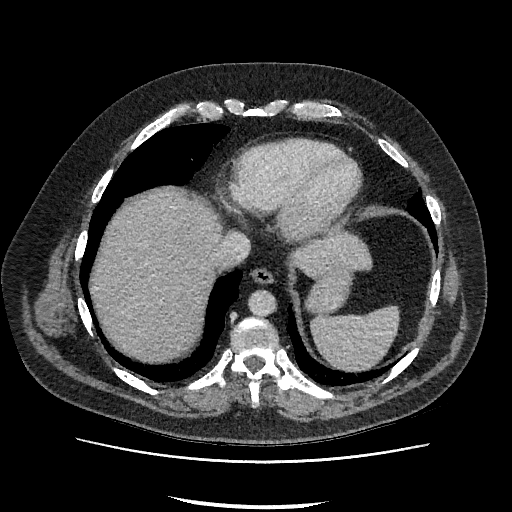 Image size 512x512. CT scan slice. 2 liver regions appear at 91:191:221:359, 292:234:371:276.